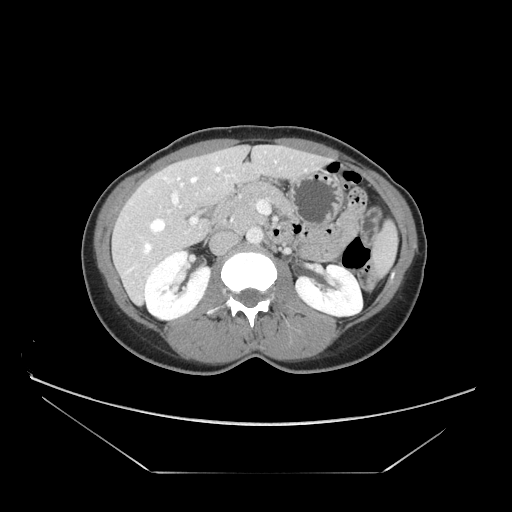 CT image
{
  "pancreas": [
    "x1=220, y1=182, x2=292, y2=232"
  ]
}